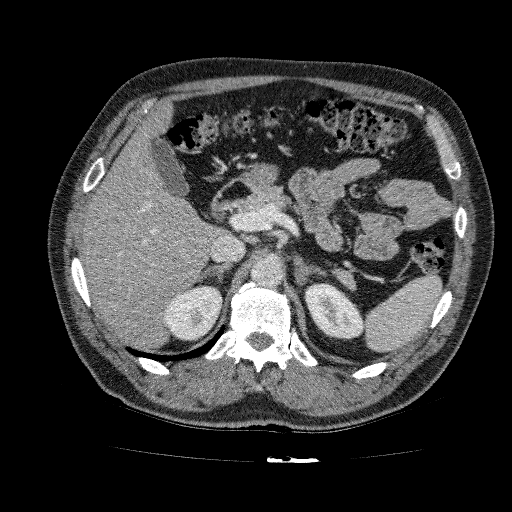

CT scan slice
liver: x1=80, y1=98, x2=228, y2=349 | kidney: x1=306, y1=284, x2=363, y2=337; x1=163, y1=286, x2=221, y2=339